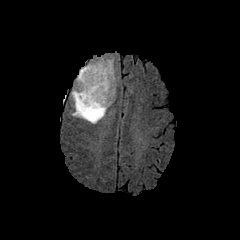
FLAIR magnetic resonance.
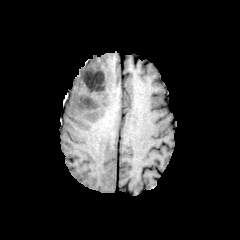
T1-weighted MR.
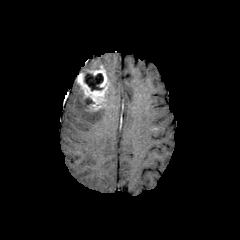
Same slice, post-contrast T1-weighted MR.
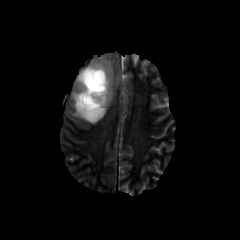
T2-weighted magnetic resonance of the same slice.
Image size 240x240
<segmentation>
  <non-enhancing_tumor_core>box=[85, 73, 103, 90]; box=[82, 98, 92, 106]</non-enhancing_tumor_core>
  <edema>box=[70, 59, 113, 124]</edema>
  <enhancing_tumor>box=[76, 61, 109, 112]</enhancing_tumor>
</segmentation>